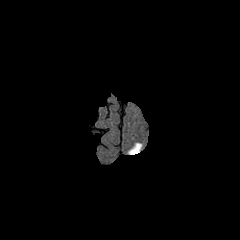
FLAIR MR.
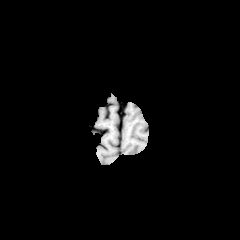
T1-weighted MR.
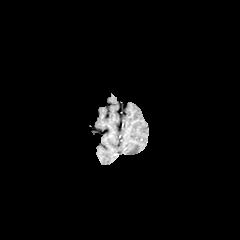
Post-contrast T1-weighted MRI.
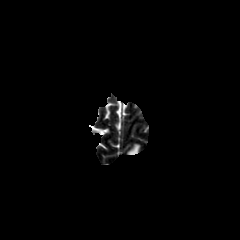
T2-weighted MRI of the same slice.
Head
Edema — 129 143 141 154.